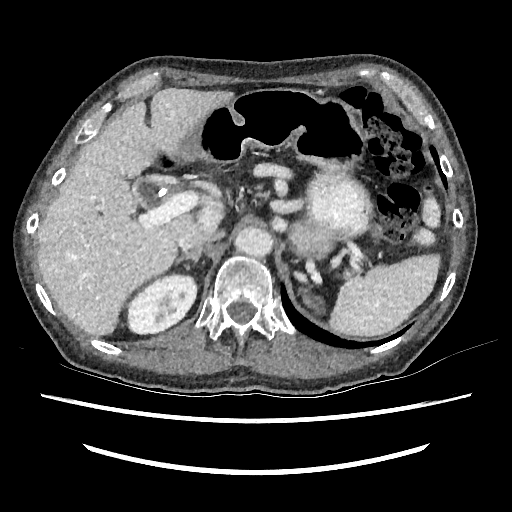 CT slice

kidney: bbox=[129, 276, 196, 333] | liver: bbox=[37, 89, 229, 334]